Abdomen; 512x512 px; CT scan slice

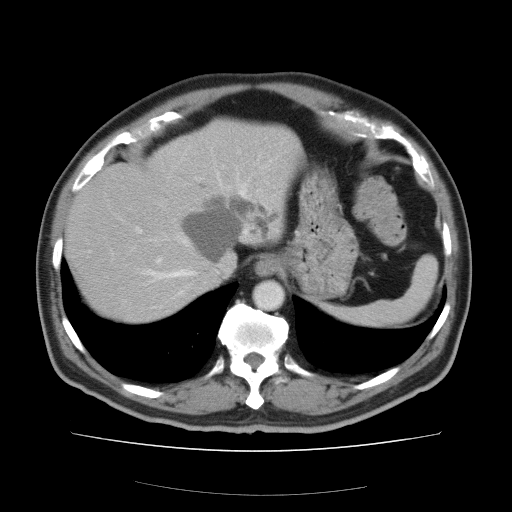 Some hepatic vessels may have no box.
7 hepatic vessel regions appear at box=[152, 239, 157, 241]; box=[158, 204, 162, 205]; box=[146, 270, 162, 278]; box=[216, 171, 222, 187]; box=[165, 238, 167, 239]; box=[177, 269, 194, 275]; box=[174, 233, 188, 246].